512x512 | Computed tomography 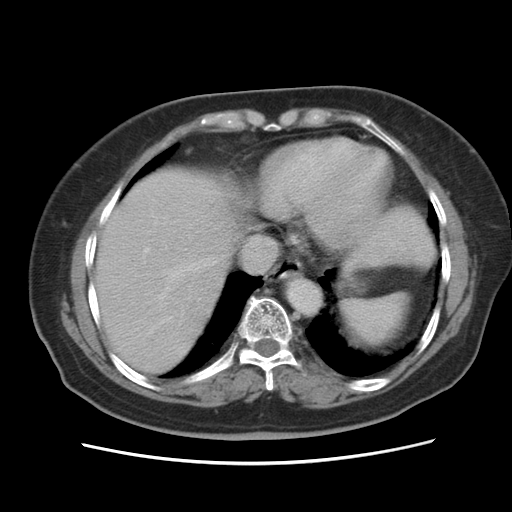
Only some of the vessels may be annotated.
Hepatic vessel: box(155, 221, 156, 223); box(171, 260, 215, 279); box(145, 248, 149, 252); box(248, 236, 275, 272); box(160, 317, 170, 323).